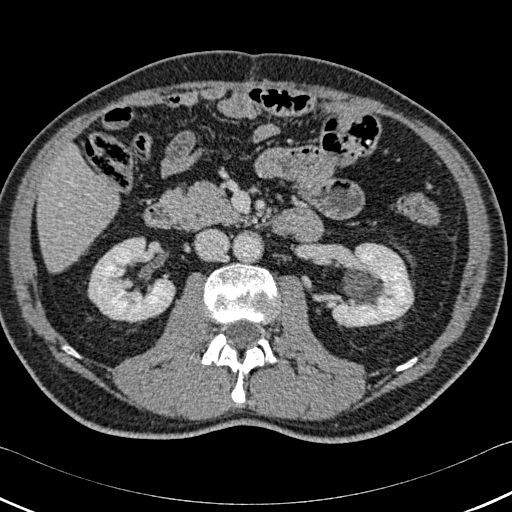 CT scan slice
Liver: bounding box [37, 148, 118, 269].
Bone: bounding box [396, 358, 416, 370], [204, 264, 277, 323], [63, 347, 79, 357], [201, 334, 276, 403].
Kidney: bounding box [89, 238, 174, 321], [333, 244, 412, 325].